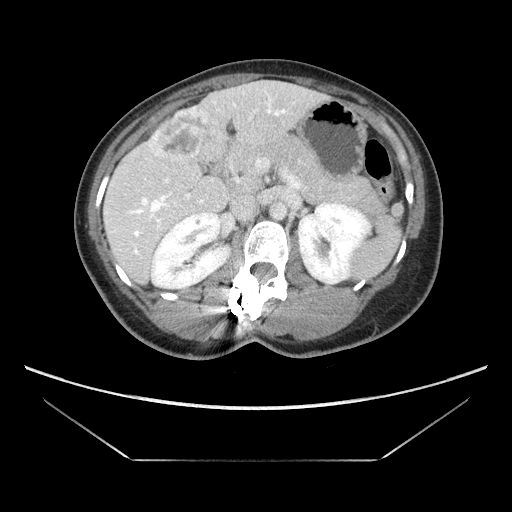 Liver. 512x512 px. CT slice.
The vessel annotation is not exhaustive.
{"liver_tumor": ["l=153, t=108, r=204, b=161"], "hepatic_vessel": ["l=152, t=200, r=162, b=208", "l=283, t=170, r=287, b=177", "l=260, t=160, r=266, b=165"]}